240x240 px
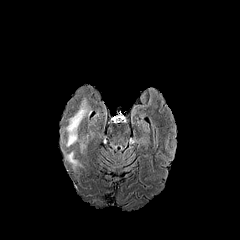
FLAIR MRI.
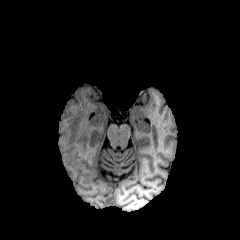
T1-weighted MRI.
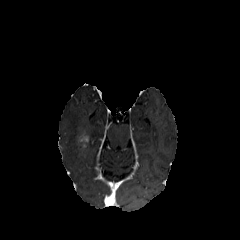
Same slice, post-contrast T1-weighted MR.
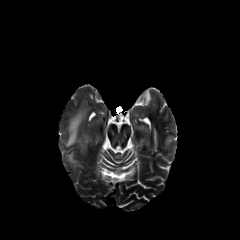
Same slice, T2-weighted MR image.
Edema: {"x1": 64, "y1": 152, "x2": 77, "y2": 166}, {"x1": 77, "y1": 141, "x2": 86, "y2": 152}, {"x1": 60, "y1": 98, "x2": 93, "y2": 148}.
Enhancing tumor: {"x1": 78, "y1": 132, "x2": 89, "y2": 142}.